FLAIR MR.
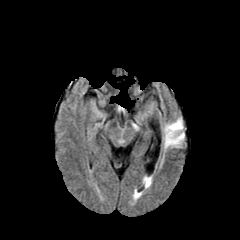
T1-weighted MRI.
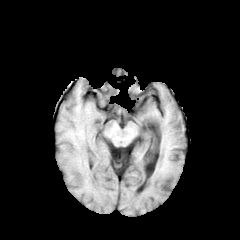
Post-contrast T1-weighted MR image.
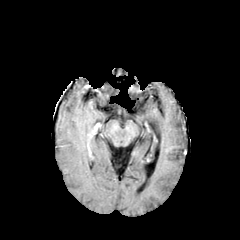
T2-weighted magnetic resonance.
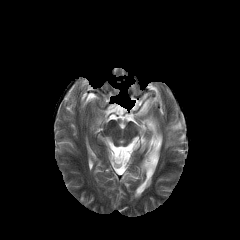
Brain | 240x240 px
The edema appears at [162, 118, 184, 148].